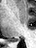

36x48 px, MRI slice, Hippocampus

Annotated regions:
- posterior hippocampus: x1=12, y1=39, x2=19, y2=41